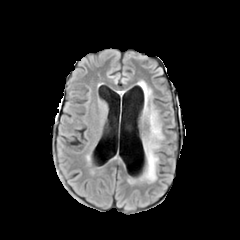
FLAIR MR image.
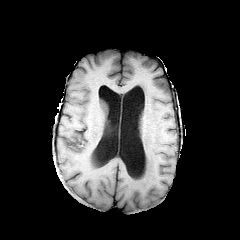
T1-weighted MRI of the same slice.
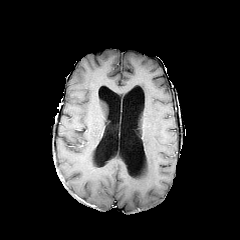
Same slice, post-contrast T1-weighted MR image.
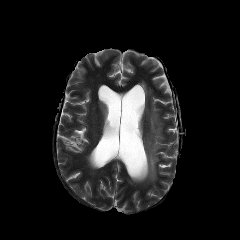
Same slice, T2-weighted MR image.
The edema appears at <box>138,81,162,181</box>.